Computed tomography, 512x512 px, Slice index 525

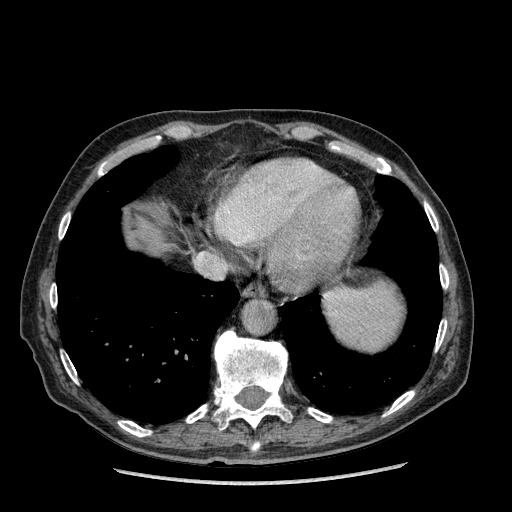 <segmentation>
  <liver>[139,219,160,249]</liver>
</segmentation>